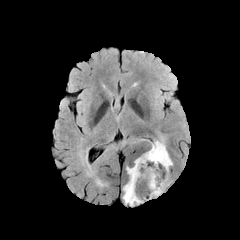
FLAIR MR image.
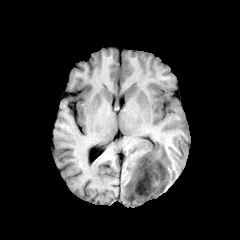
T1-weighted magnetic resonance.
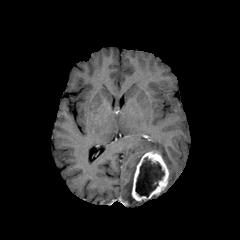
Post-contrast T1-weighted magnetic resonance.
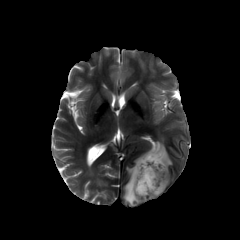
T2-weighted MR image.
{
  "edema": [
    "(left=147, top=137, right=172, bottom=169)",
    "(left=123, top=157, right=143, bottom=205)"
  ],
  "enhancing_tumor": [
    "(left=131, top=150, right=169, bottom=201)"
  ],
  "non-enhancing_tumor_core": [
    "(left=136, top=158, right=164, bottom=197)"
  ]
}